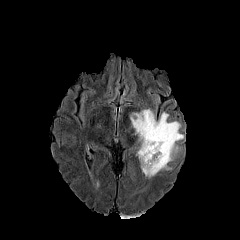
FLAIR MR.
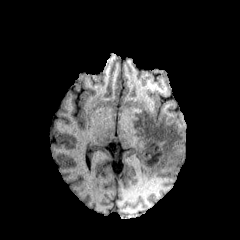
T1-weighted MR.
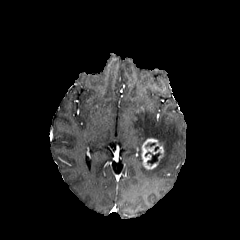
Post-contrast T1-weighted MR.
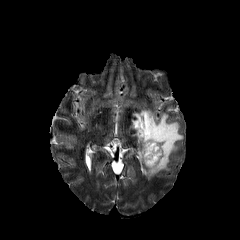
T2-weighted MR image.
Head | Image size 240x240
The enhancing tumor is bounded by 141, 138, 164, 169. The non-enhancing tumor core is bounded by 147, 152, 161, 166. The edema appears at 130, 109, 183, 178.